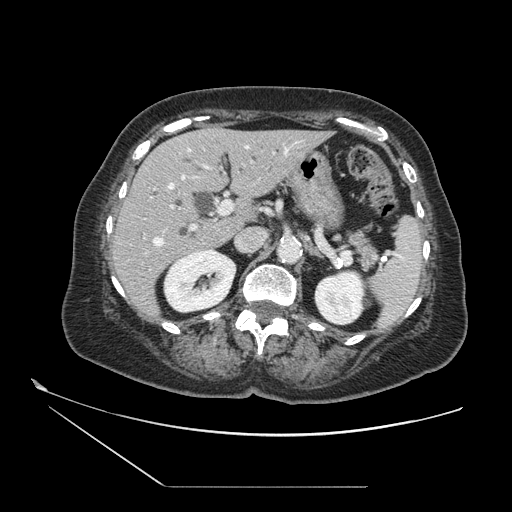 512x512, CT image
The pancreas is located at (348,231,375,265).